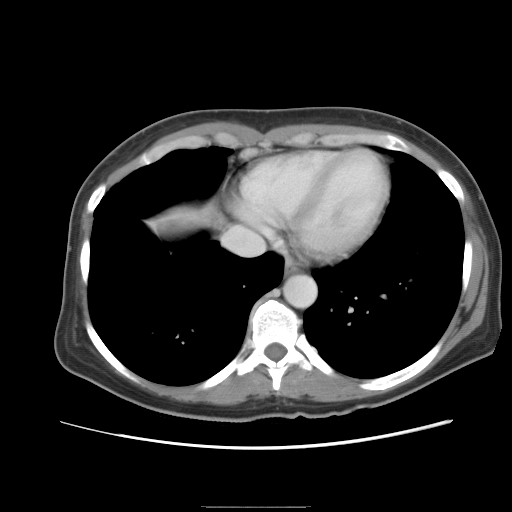

Abdomen. CT.

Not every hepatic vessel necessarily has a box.
The hepatic vessel is located at x1=223, y1=227, x2=264, y2=254.